Computed tomography.
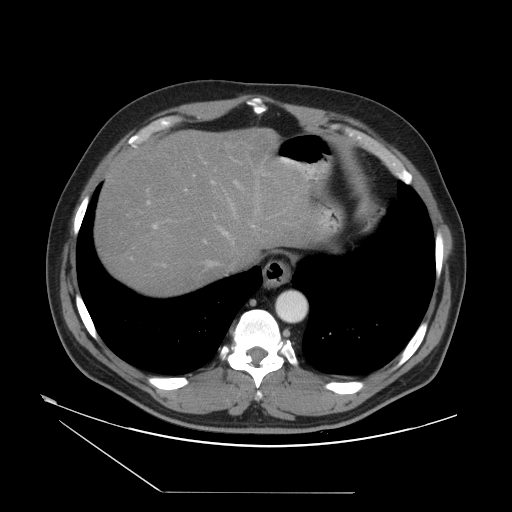

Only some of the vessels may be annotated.
Segmented structures:
* hepatic vessel (principal 15 of 17): [x1=254, y1=171, x2=267, y2=176], [x1=161, y1=220, x2=170, y2=222], [x1=203, y1=241, x2=205, y2=243], [x1=217, y1=227, x2=228, y2=237], [x1=146, y1=202, x2=149, y2=204], [x1=162, y1=264, x2=164, y2=266], [x1=206, y1=261, x2=216, y2=266], [x1=230, y1=158, x2=239, y2=163], [x1=184, y1=189, x2=186, y2=191], [x1=228, y1=200, x2=237, y2=218], [x1=231, y1=239, x2=233, y2=244], [x1=233, y1=180, x2=240, y2=188], [x1=152, y1=223, x2=160, y2=228], [x1=211, y1=181, x2=214, y2=184], [x1=251, y1=225, x2=254, y2=227]
* liver tumor: [x1=218, y1=142, x2=227, y2=155]